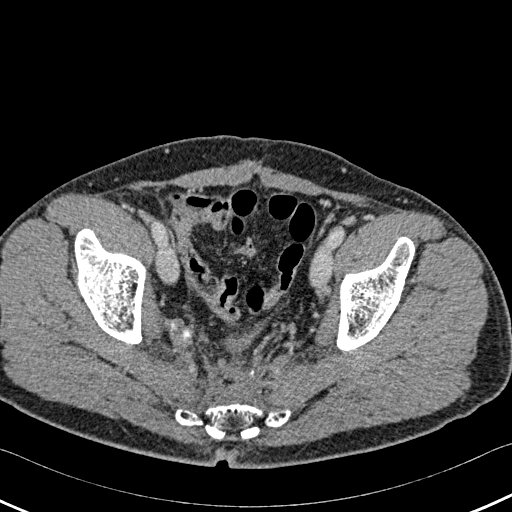

512x512 px; Computed tomography
5 bone regions are bounded by [x1=175, y1=409, x2=203, y2=425], [x1=266, y1=409, x2=290, y2=426], [x1=203, y1=404, x2=262, y2=438], [x1=75, y1=229, x2=145, y2=343], [x1=337, y1=237, x2=414, y2=350].